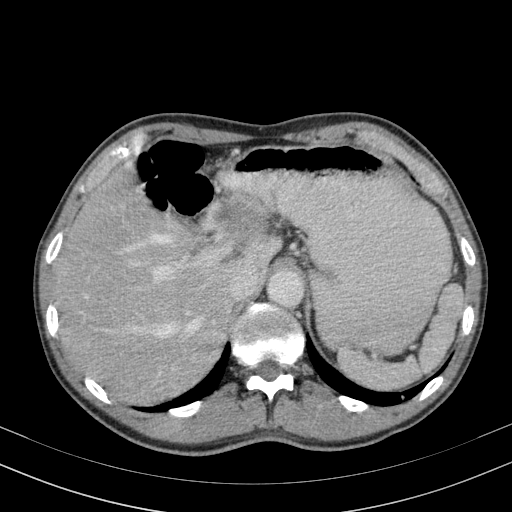

CT | Image size 512x512

Liver lesion — 221 203 255 219.
Liver — 53 163 281 406.